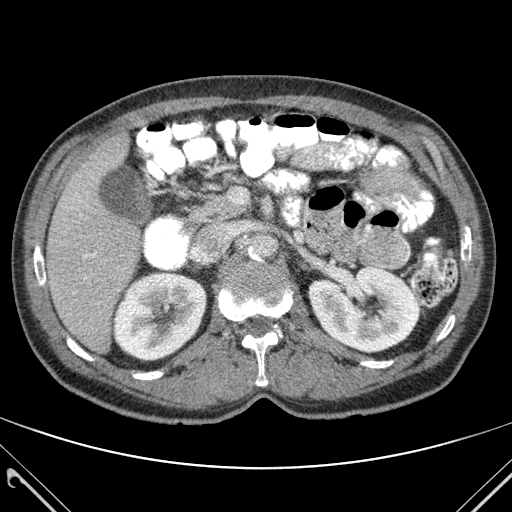 CT scan slice | Image size 512x512
- bone: (left=361, top=361, right=392, bottom=367), (left=219, top=270, right=292, bottom=320), (left=461, top=227, right=471, bottom=259), (left=437, top=315, right=454, bottom=340), (left=133, top=371, right=162, bottom=379), (left=67, top=338, right=92, bottom=360), (left=34, top=245, right=45, bottom=284), (left=242, top=330, right=281, bottom=385)
- liver: (left=47, top=132, right=143, bottom=352)
- kidney: (left=115, top=274, right=205, bottom=359), (left=310, top=267, right=418, bottom=351)